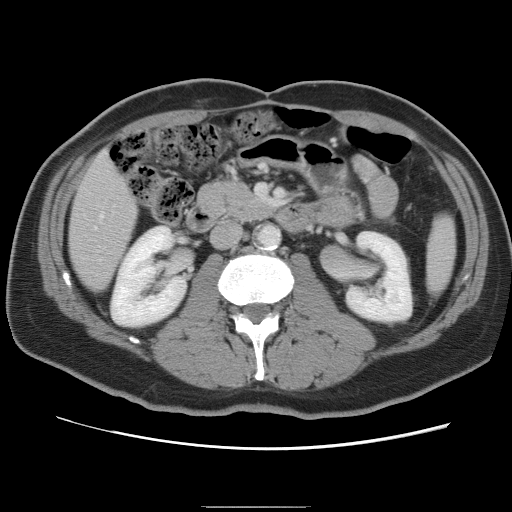
Liver; Computed tomography
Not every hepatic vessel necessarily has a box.
Hepatic vessel: rect(99, 258, 101, 260); rect(99, 213, 103, 221); rect(93, 226, 96, 228).